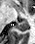 MR
The posterior hippocampus is at 13:21:27:31.